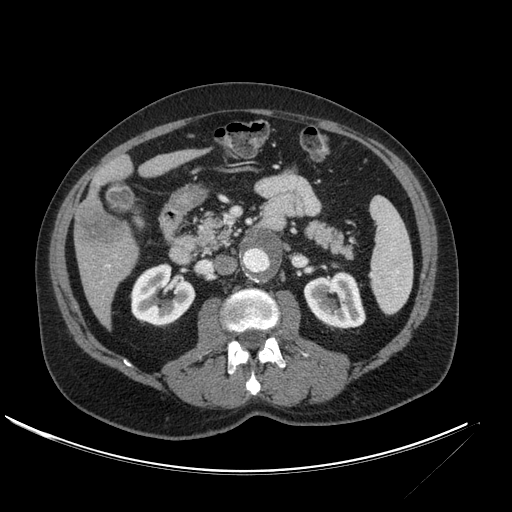
Abdomen | Computed tomography
Liver lesion = (left=74, top=194, right=129, bottom=250).
Liver = (left=75, top=228, right=138, bottom=329), (left=88, top=155, right=134, bottom=198), (left=139, top=147, right=211, bottom=177).
Kidney = (left=304, top=273, right=364, bottom=327), (left=132, top=265, right=194, bottom=324).